FLAIR MR.
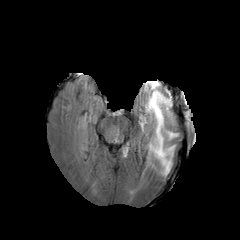
T1-weighted MR.
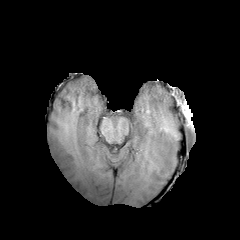
Post-contrast T1-weighted MRI.
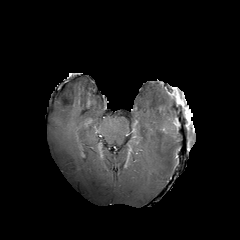
T2-weighted MRI.
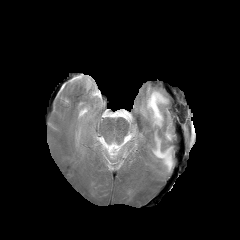
<segmentation>
  <edema>(138, 81, 177, 176)</edema>
</segmentation>